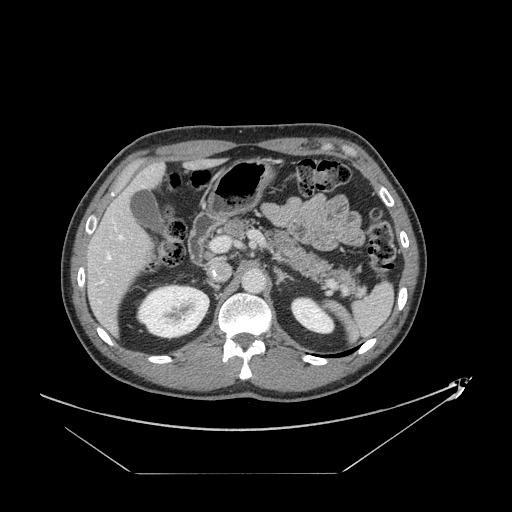 Computed tomography
Pancreas: left=266, top=230, right=356, bottom=293; left=221, top=218, right=252, bottom=237.